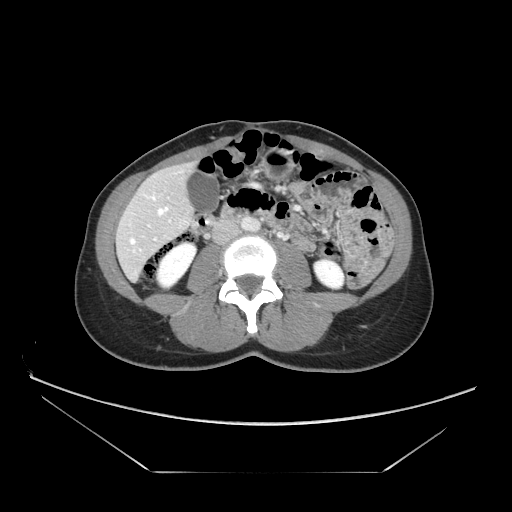
Image size 512x512; CT slice
Pancreas: bounding box (220,205,232,217).